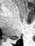

MRI slice. Medial temporal lobe. posterior_hippocampus:
  - [10, 36, 20, 40]